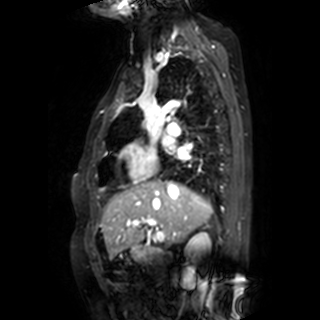 MRI. Cardiac.

Left atrium = region(162, 137, 174, 146); region(177, 147, 188, 158).